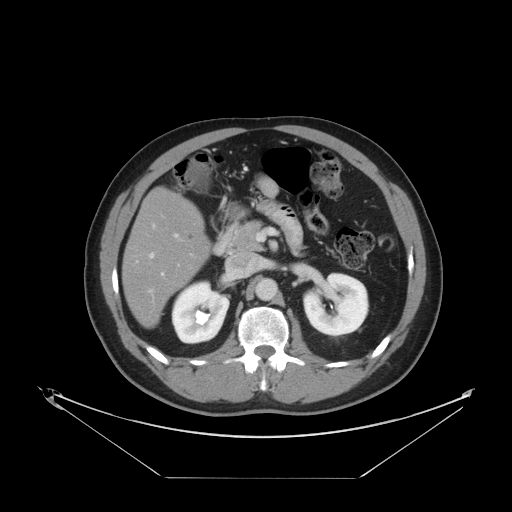
512x512; CT image
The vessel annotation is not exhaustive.
5 hepatic vessel regions are bounded by x1=152, y1=224, x2=154, y2=226; x1=174, y1=234, x2=177, y2=236; x1=149, y1=290, x2=151, y2=291; x1=161, y1=273, x2=162, y2=274; x1=149, y1=253, x2=153, y2=257.